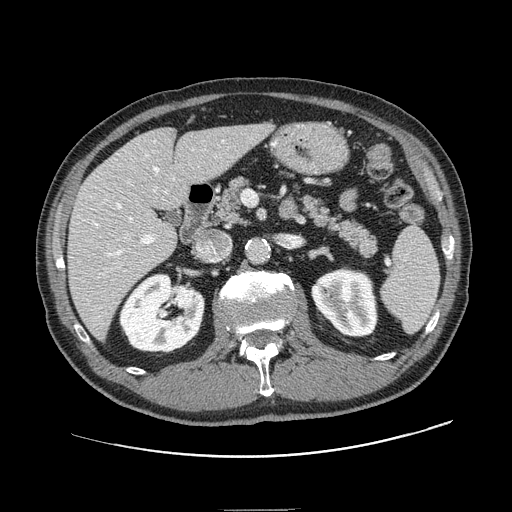
CT slice, Image size 512x512
{
  "pancreas": [
    "box=[212, 175, 251, 226]",
    "box=[299, 193, 379, 258]"
  ]
}